512x512 px | Field of view 500x500 mm | CT scan slice | Slice index 52 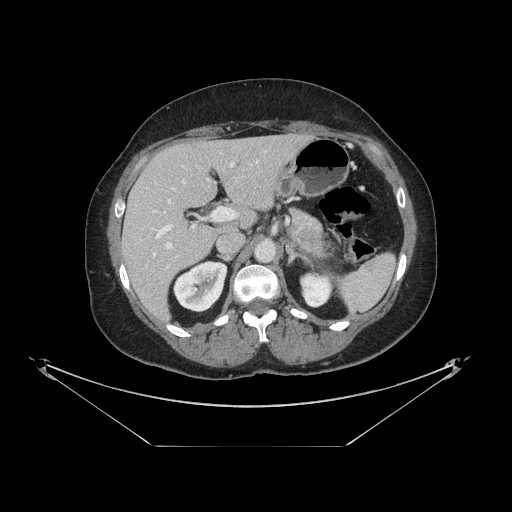
• pancreas: bbox(289, 208, 331, 259)
• pancreatic tumor: bbox(299, 230, 319, 244)